FLAIR MR.
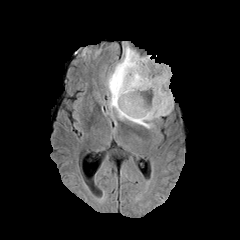
T1-weighted MR.
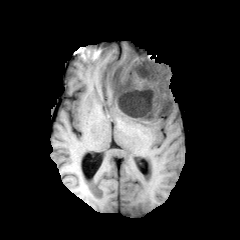
Post-contrast T1-weighted magnetic resonance.
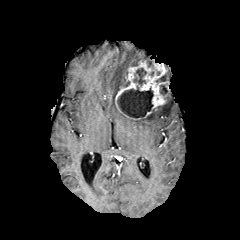
T2-weighted MR.
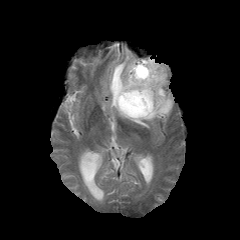
Head.
Edema at x1=104 y1=46 x2=150 y2=128, x1=146 y1=96 x2=172 y2=123.
Enhancing tumor at x1=115 y1=59 x2=171 y2=120.
Non-enhancing tumor core at x1=134 y1=68 x2=146 y2=85, x1=160 y1=85 x2=167 y2=95, x1=117 y1=86 x2=153 y2=117.